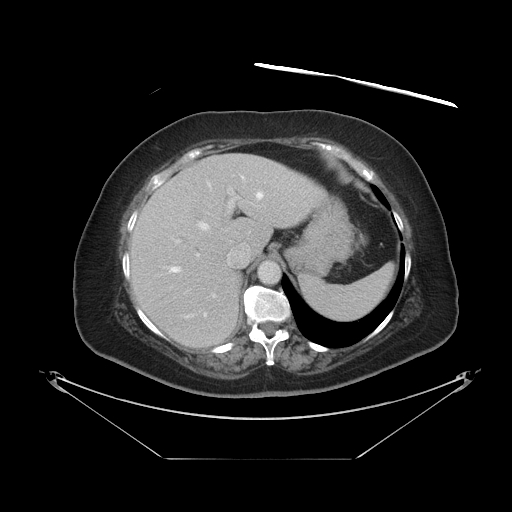 Abdomen | CT slice
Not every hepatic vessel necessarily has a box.
{"liver_tumor": ["190 210 204 225"], "hepatic_vessel": ["176 240 179 241", "196 253 199 256", "204 313 206 315", "184 314 191 316", "256 191 263 199", "210 293 215 296", "208 183 209 185", "230 225 251 255", "164 266 181 272", "241 175 243 179", "199 222 208 229"]}